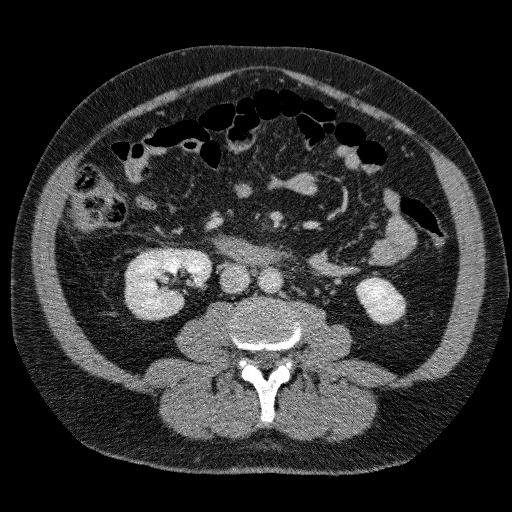

CT.
Kidney = box=[357, 278, 404, 322]; box=[126, 249, 210, 317].